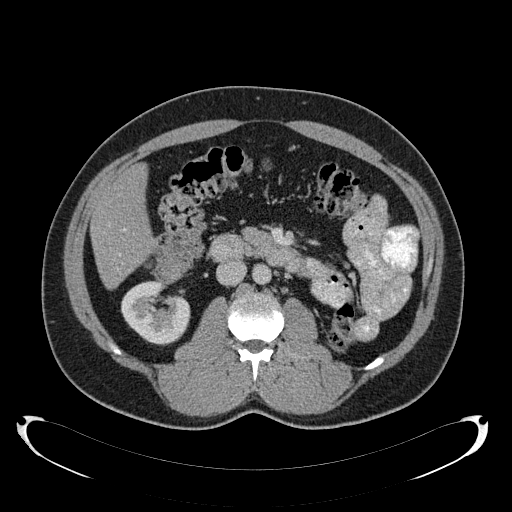 CT
{"liver": ["x1=90 y1=164 x2=152 y2=287"], "kidney": ["x1=121 y1=282 x2=189 y2=343"]}